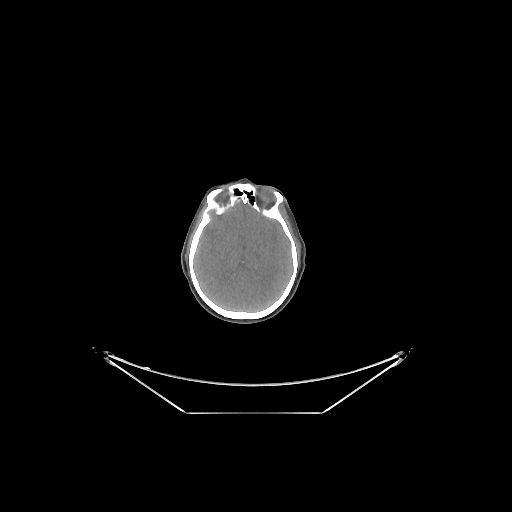 CT slice
Annotated regions:
- brain: region(193, 199, 293, 312)